CT slice.
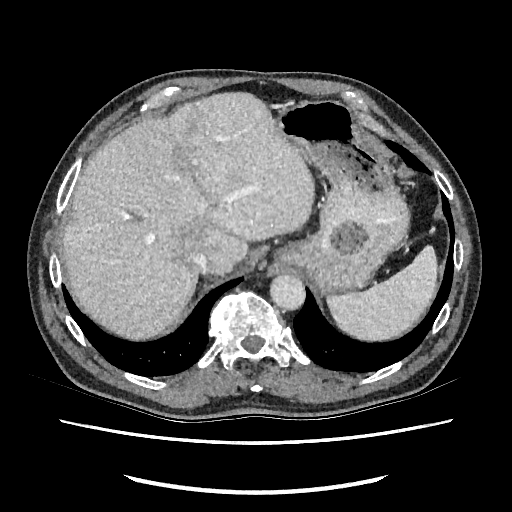
Focal liver lesion — x1=187, y1=122, x2=196, y2=132; x1=174, y1=229, x2=201, y2=266; x1=174, y1=146, x2=190, y2=168.
Liver — x1=62, y1=94, x2=312, y2=336.